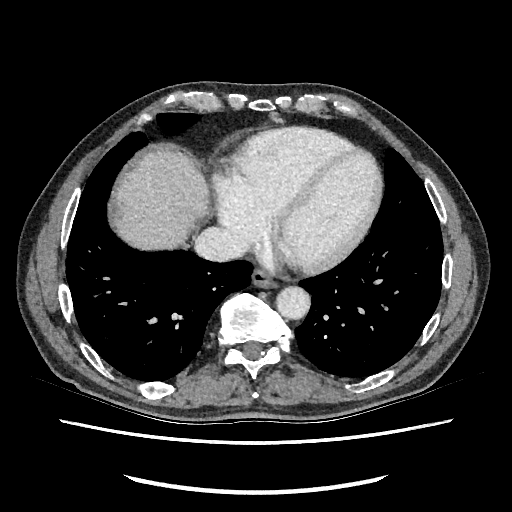

Computed tomography | Liver
The hepatic lesion lies within bbox(116, 205, 121, 216). The liver is located at bbox(115, 152, 209, 247).